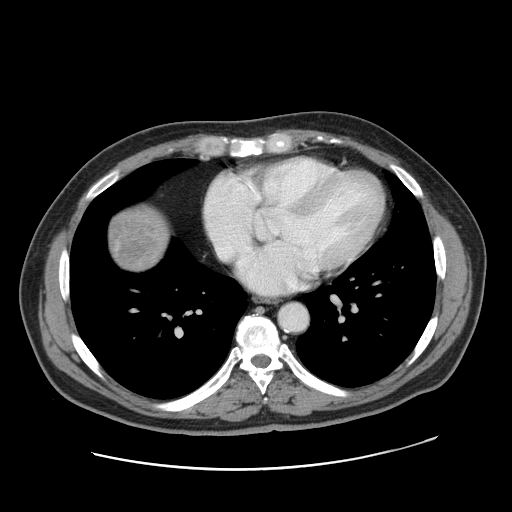
CT

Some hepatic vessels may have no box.
liver_tumor:
  - x1=111 y1=208 x2=163 y2=270